CT slice 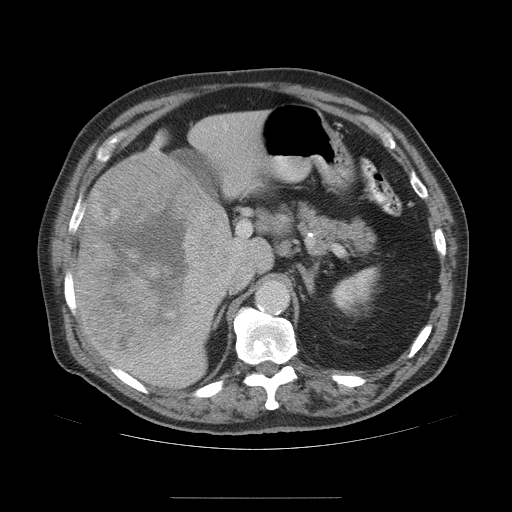

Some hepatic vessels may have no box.
Liver tumor: bbox=[75, 152, 230, 359].
Hepatic vessel: bbox=[223, 124, 227, 129].